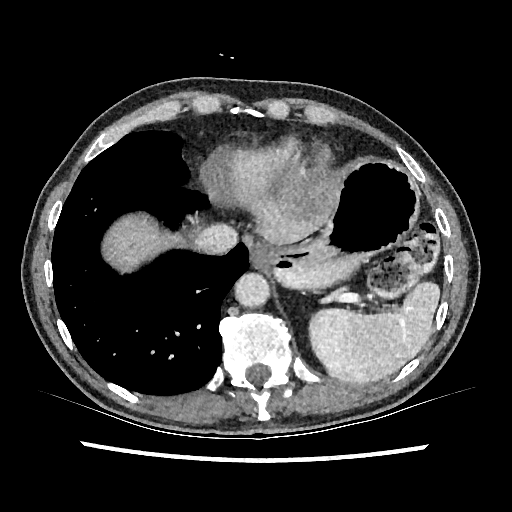
CT; Abdomen

Hepatic lesion at (left=276, top=175, right=339, bottom=223), (left=128, top=241, right=137, bottom=249).
Liver at (left=102, top=213, right=187, bottom=272), (left=229, top=149, right=336, bottom=243).